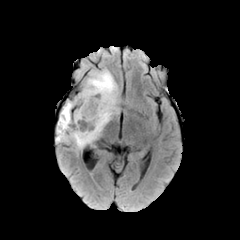
FLAIR MR.
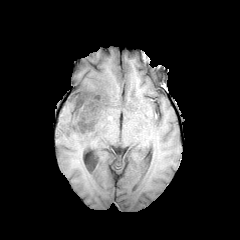
T1-weighted MR.
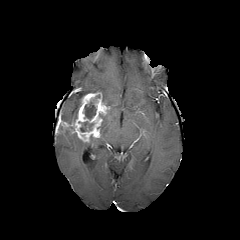
Post-contrast T1-weighted MRI of the same slice.
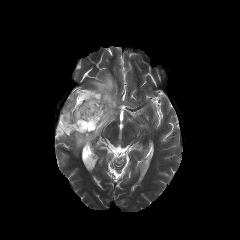
T2-weighted MR image.
Brain. Image size 240x240.
non-enhancing_tumor_core:
  - [80,121,92,131]
  - [84,102,95,118]
  - [72,89,98,122]
edema:
  - [81,70,117,135]
  - [55,132,96,148]
  - [60,98,75,123]
enhancing_tumor:
  - [56,92,110,142]